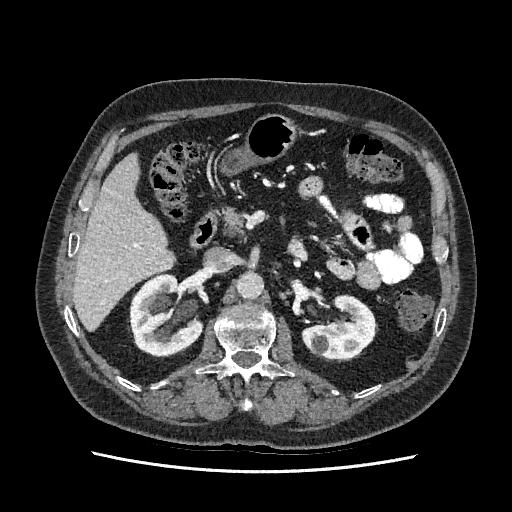

512x512; CT scan slice
The liver is bounded by 74, 154, 174, 329. 2 kidney regions appear at 131, 275, 201, 355; 303, 296, 374, 358.